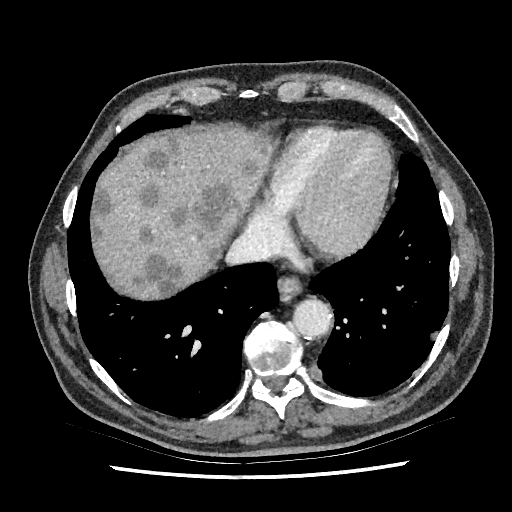

512x512, CT image
9 focal liver lesion regions appear at {"x1": 131, "y1": 254, "x2": 182, "y2": 296}, {"x1": 253, "y1": 135, "x2": 267, "y2": 153}, {"x1": 170, "y1": 180, "x2": 238, "y2": 230}, {"x1": 139, "y1": 228, "x2": 153, "y2": 243}, {"x1": 140, "y1": 183, "x2": 162, "y2": 209}, {"x1": 145, "y1": 137, "x2": 180, "y2": 169}, {"x1": 93, "y1": 180, "x2": 111, "y2": 242}, {"x1": 206, "y1": 243, "x2": 221, "y2": 262}, {"x1": 242, "y1": 156, "x2": 257, "y2": 175}. The liver lies within {"x1": 95, "y1": 126, "x2": 272, "y2": 297}.